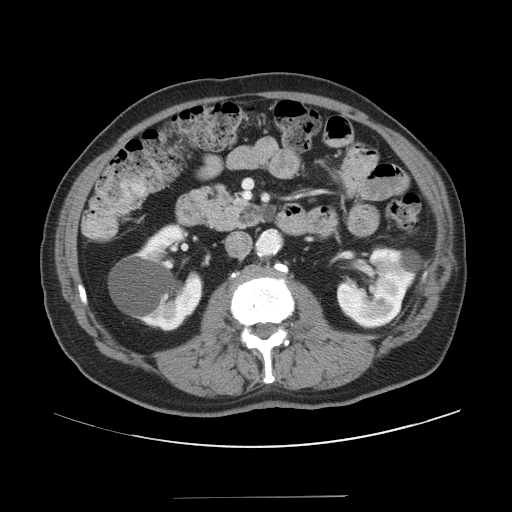

CT slice. Pancreas: (191,184,275,231).
Pancreatic tumor: (237,207,272,225).